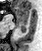
MRI slice. Hippocampus.

{
  "anterior_hippocampus": [
    "rect(16, 7, 29, 23)"
  ],
  "posterior_hippocampus": [
    "rect(20, 24, 25, 33)"
  ]
}